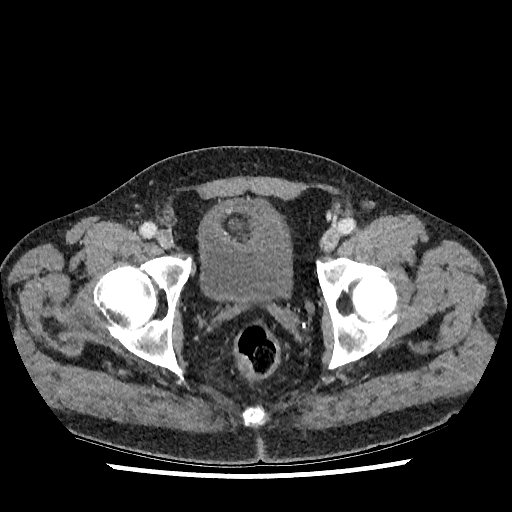 CT

Urinary bladder at bbox(199, 199, 292, 309).